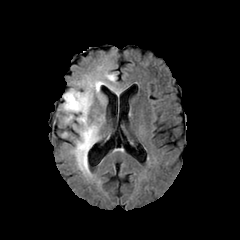
FLAIR MR image.
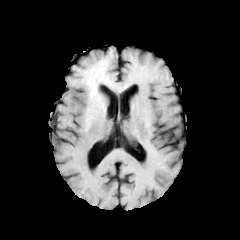
Same slice, T1-weighted MR image.
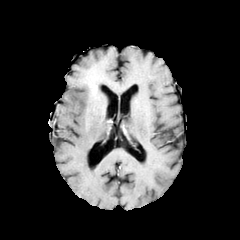
Post-contrast T1-weighted MRI.
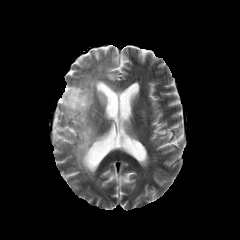
T2-weighted MR.
Head
The non-enhancing tumor core appears at l=85, t=76, r=105, b=102. 2 edema regions are located at l=93, t=67, r=121, b=103; l=61, t=76, r=101, b=177.